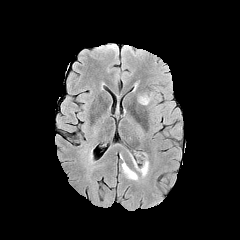
FLAIR magnetic resonance.
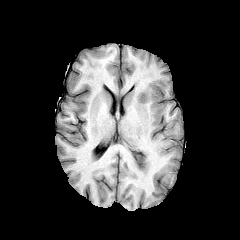
T1-weighted MRI.
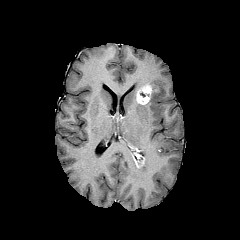
Post-contrast T1-weighted MRI.
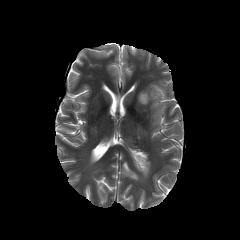
T2-weighted magnetic resonance.
Brain
The enhancing tumor is at left=136, top=85, right=151, bottom=104. 3 edema regions appear at left=149, top=86, right=167, bottom=101; left=119, top=154, right=138, bottom=181; left=127, top=150, right=149, bottom=178.